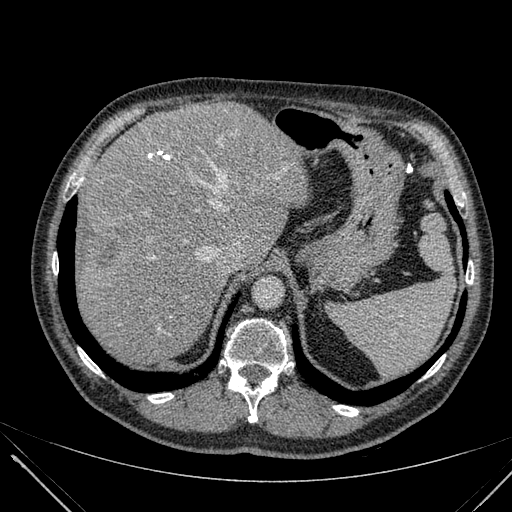 CT scan slice
The liver appears at x1=76, y1=103, x2=308, y2=366. 2 hepatic lesion regions are located at x1=96, y1=239, x2=118, y2=267; x1=115, y1=227, x2=127, y2=237.